Slice 95 of 155
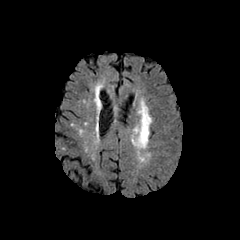
FLAIR magnetic resonance.
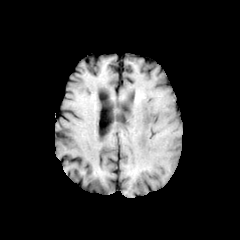
Same slice, T1-weighted MR.
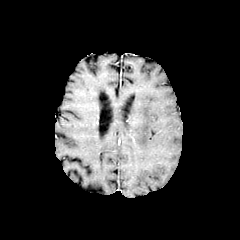
Post-contrast T1-weighted MRI.
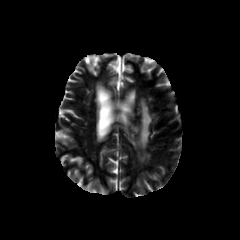
Same slice, T2-weighted MRI.
{
  "edema": [
    "x1=130 y1=99 x2=152 y2=148"
  ]
}